Computed tomography | Abdomen
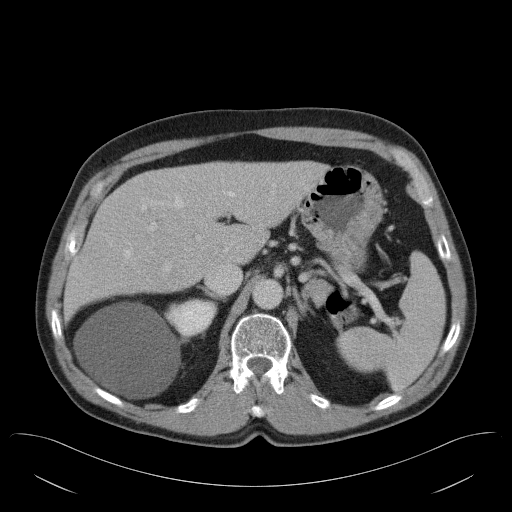

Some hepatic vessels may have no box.
6 hepatic vessel regions appear at [x1=124, y1=250, x2=130, y2=256], [x1=175, y1=197, x2=182, y2=206], [x1=223, y1=191, x2=234, y2=196], [x1=148, y1=223, x2=156, y2=230], [x1=165, y1=265, x2=169, y2=269], [x1=140, y1=199, x2=146, y2=211].